CT, Slice index 150, Image size 512x512, Field of view 400x400 mm
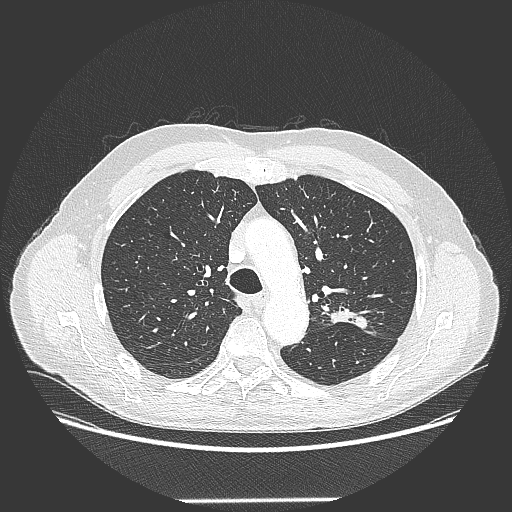
lung tumor: box=[328, 306, 366, 329]